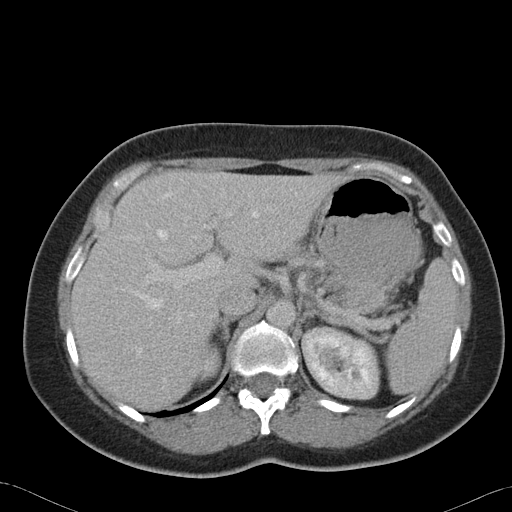

CT slice
Pancreas: bounding box <box>291,256,354,311</box>.
Pancreatic tumor: bounding box <box>347,282,384,312</box>.